Image size 240x240. Image width 240 mm. Brain.
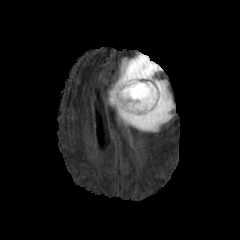
FLAIR MR.
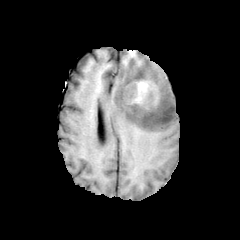
T1-weighted MRI.
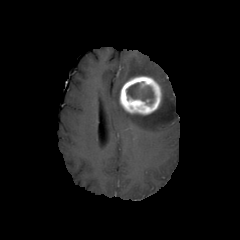
Post-contrast T1-weighted MR image.
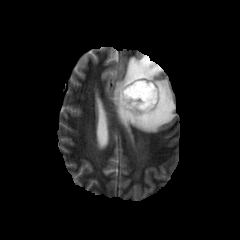
T2-weighted MR image.
The non-enhancing tumor core is bounded by 126, 83, 154, 103. The edema appears at 112, 54, 174, 131. The enhancing tumor is bounded by 119, 75, 161, 115.